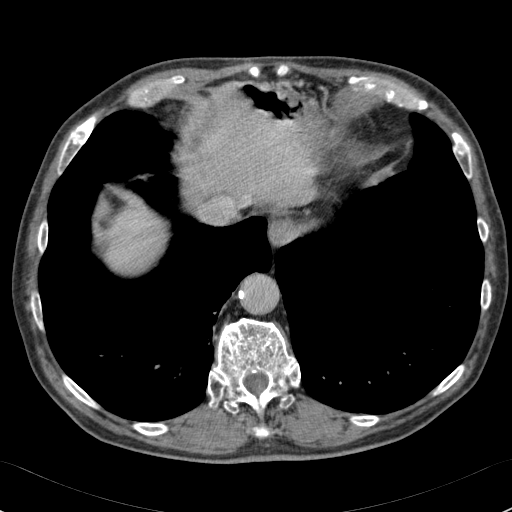

CT
Liver: [234,115,243,122], [195,142,219,194], [100,204,157,263].